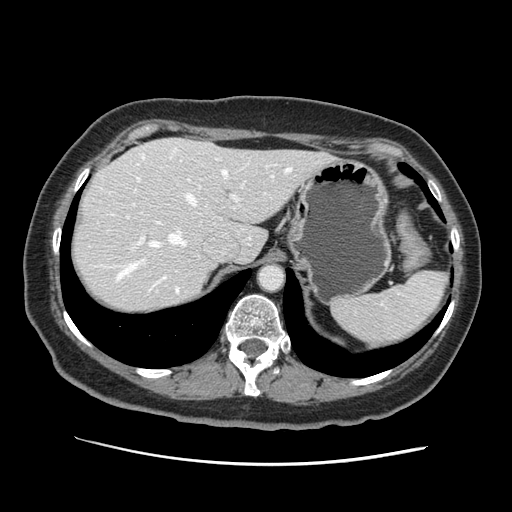 CT. spleen:
  - left=332, top=271, right=446, bottom=346